Image width 500 mm | Computed tomography

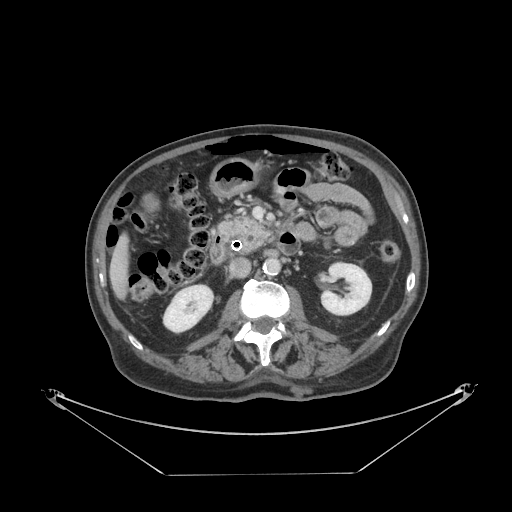 The pancreas is bounded by l=220, t=217, r=265, b=252.